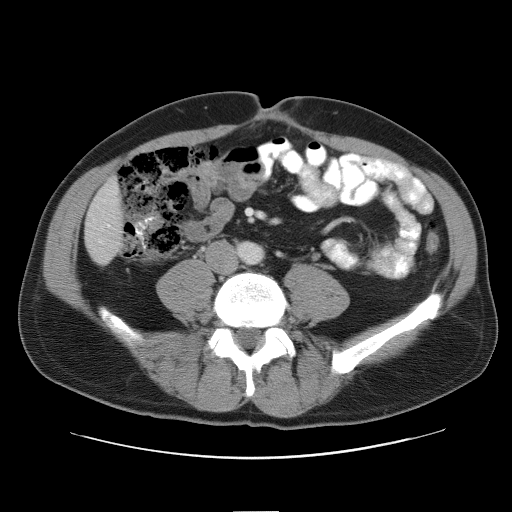 Image size 512x512 | Liver | Computed tomography
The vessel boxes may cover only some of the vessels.
<segmentation>
  <hepatic_vessel>(99,240,100,243)</hepatic_vessel>
</segmentation>